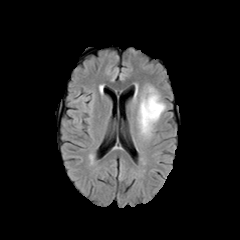
FLAIR MR image.
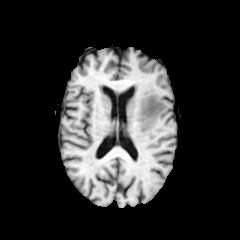
T1-weighted magnetic resonance of the same slice.
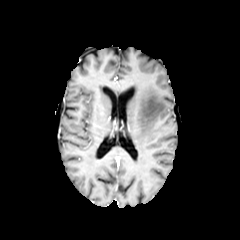
Same slice, post-contrast T1-weighted MRI.
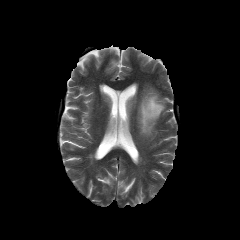
T2-weighted MR.
Brain. 240x240.
Segmented structures:
- edema: bbox=[138, 88, 165, 134]